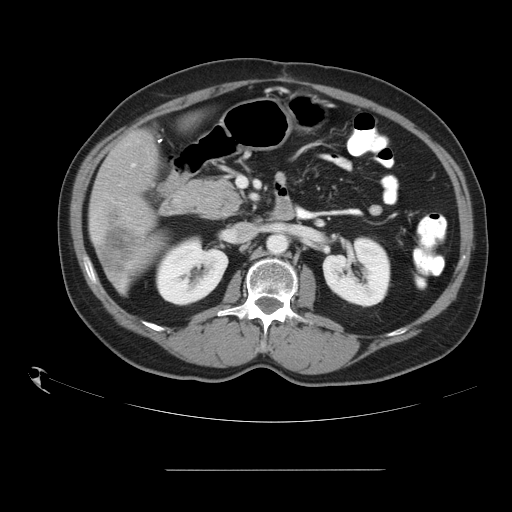 CT slice, 512x512
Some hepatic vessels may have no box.
hepatic vessel: <box>132,163,134,165</box> | liver tumor: <box>99,207,133,277</box>